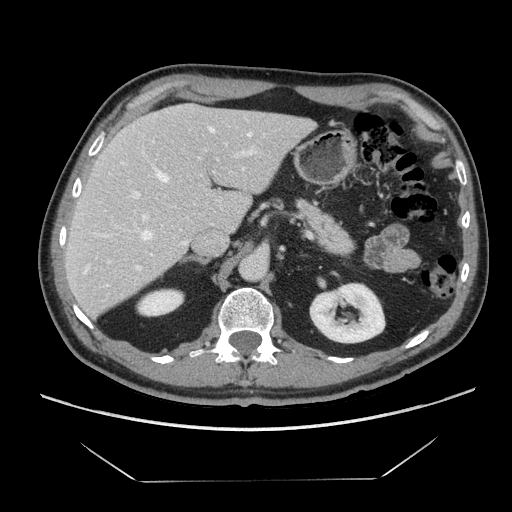 CT image. Image size 512x512. Abdomen.
pancreas:
  - (x1=298, y1=201, x2=352, y2=253)